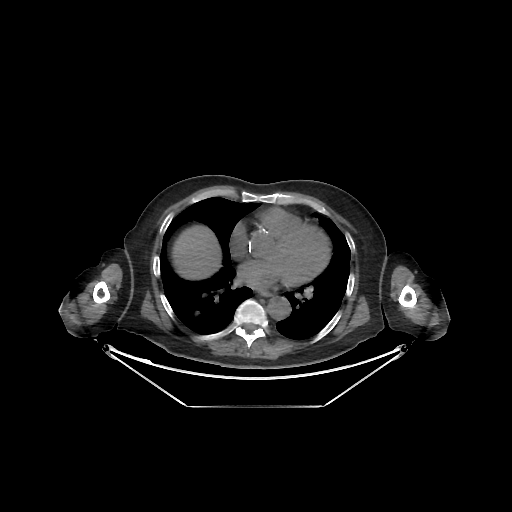
Liver | CT image
Liver: bounding box <box>173,226,216,277</box>.
Lung: bounding box <box>160,197,260,334</box>, <box>295,285,304,293</box>, <box>276,212,350,340</box>.
Bone: bounding box <box>160,214,171,231</box>, <box>93,281,109,303</box>, <box>315,314,340,340</box>, <box>242,192,278,202</box>, <box>201,331,225,339</box>, <box>346,275,354,295</box>, <box>160,295,172,316</box>, <box>229,300,267,346</box>, <box>153,256,159,275</box>, <box>398,285,416,308</box>.